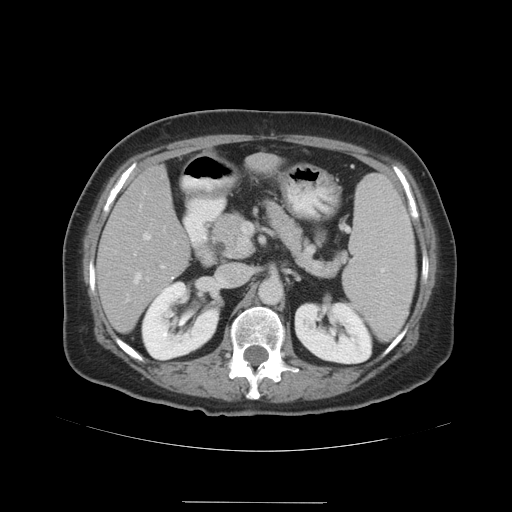

Liver. CT.

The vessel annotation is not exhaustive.
Hepatic vessel — (left=161, top=265, right=164, bottom=267), (left=161, top=175, right=164, bottom=177), (left=143, top=234, right=150, bottom=239), (left=126, top=295, right=128, bottom=301), (left=134, top=253, right=135, bottom=254), (left=146, top=278, right=149, bottom=279), (left=134, top=273, right=140, bottom=282).